FLAIR magnetic resonance.
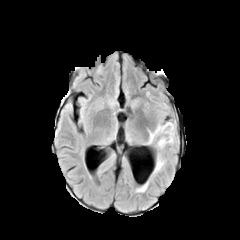
T1-weighted magnetic resonance.
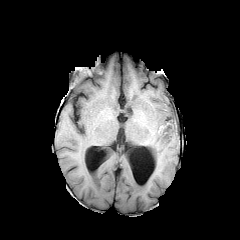
Post-contrast T1-weighted MR.
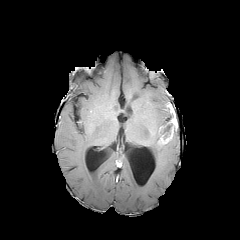
T2-weighted MR image.
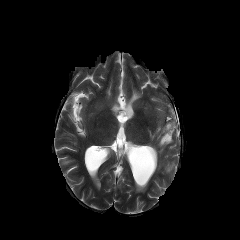
Enhancing tumor: bounding box 159 118 175 143.
Non-enhancing tumor core: bounding box 164 122 172 138.
Edema: bounding box 136 180 148 192, 147 122 179 176.